FLAIR MR.
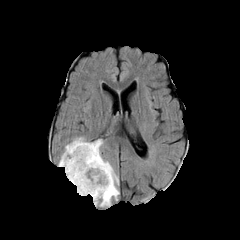
T1-weighted MR image.
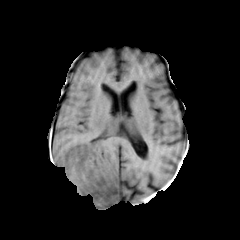
Post-contrast T1-weighted magnetic resonance.
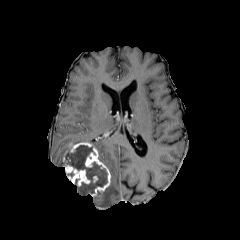
T2-weighted MR.
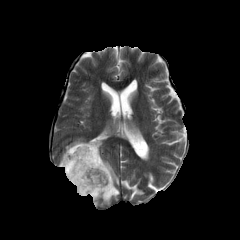
Head
Findings:
- edema: left=78, top=146, right=91, bottom=153; left=93, top=139, right=119, bottom=206; left=77, top=184, right=93, bottom=195; left=58, top=144, right=79, bottom=165; left=70, top=137, right=85, bottom=143; left=88, top=166, right=106, bottom=183
- non-enhancing tumor core: left=63, top=152, right=97, bottom=177; left=88, top=175, right=107, bottom=188
- enhancing tumor: left=70, top=142, right=111, bottom=197; left=63, top=162, right=90, bottom=186